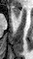 MR.

Annotated regions:
* anterior hippocampus: <bbox>11, 7, 19, 18</bbox>